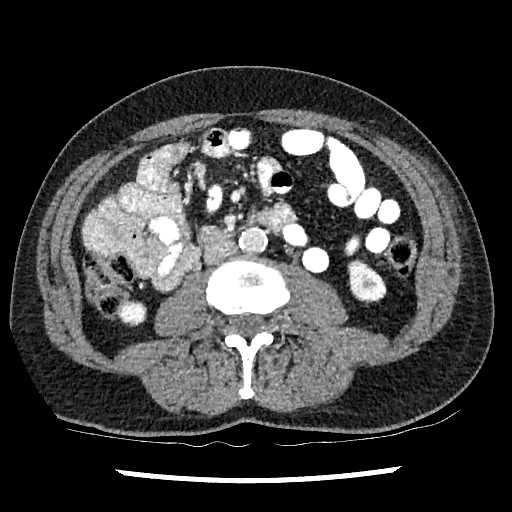 CT slice
2 kidney regions are located at [121,304,143,322], [351,264,385,299].